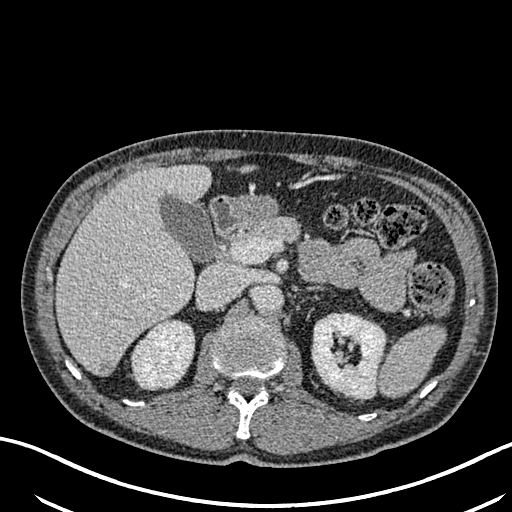 Abdomen. CT image. 512x512 px.
2 kidney regions are located at [313,314,384,394], [132,321,193,386]. The liver appears at [56,166,210,374]. The liver lesion appears at [99,360,115,375].